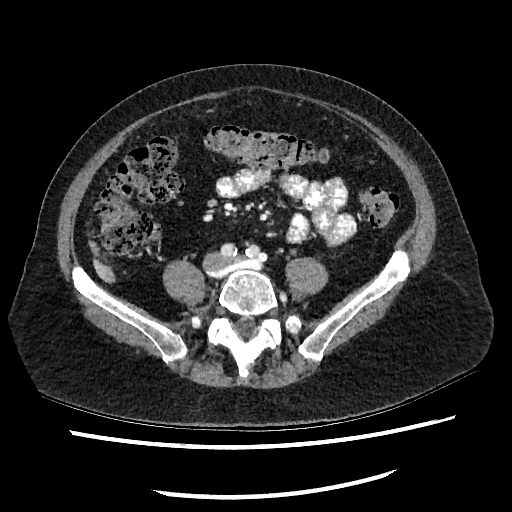

CT
Segmented structures:
- hepatic lesion: {"x1": 106, "y1": 272, "x2": 113, "y2": 279}
- liver: {"x1": 93, "y1": 260, "x2": 113, "y2": 281}